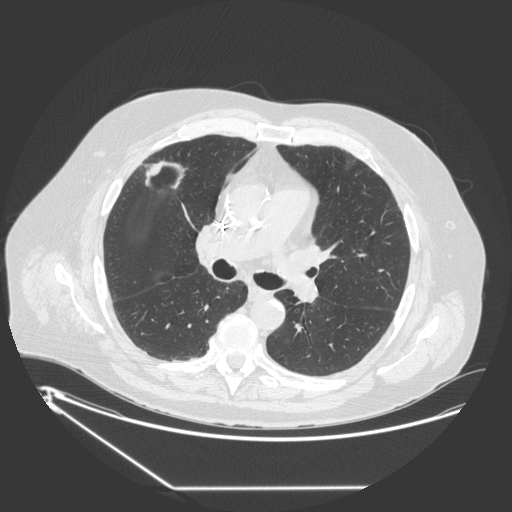

Thorax; CT scan slice
Lung tumor: box(139, 160, 187, 192).